Slice index 27; Image width 376 mm; Computed tomography
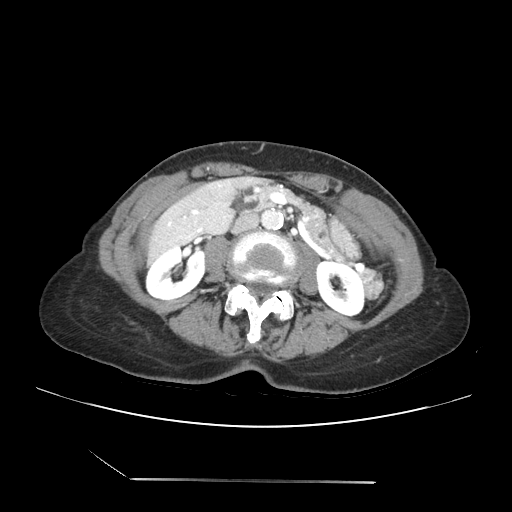
Pancreas: bounding box <bbox>232, 184, 345, 261</bbox>.